512x512 | CT image | Slice 105/588
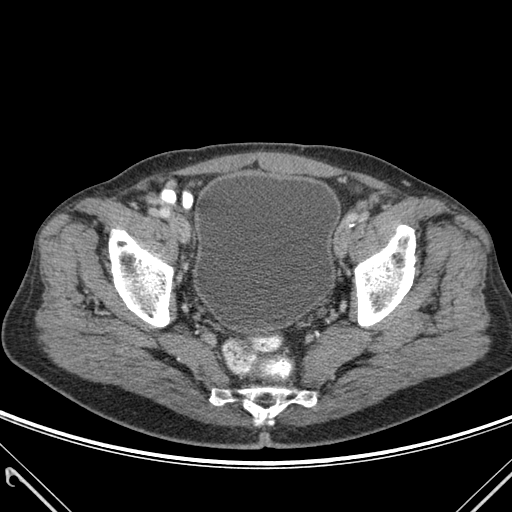
Bone: bounding box [210,389,232,405], [239,388,316,423], [355,225,415,325], [109,229,172,326].
Urinary bladder: bounding box [196,176,337,324].